Image size 512x512 | Image width 400 mm | CT image 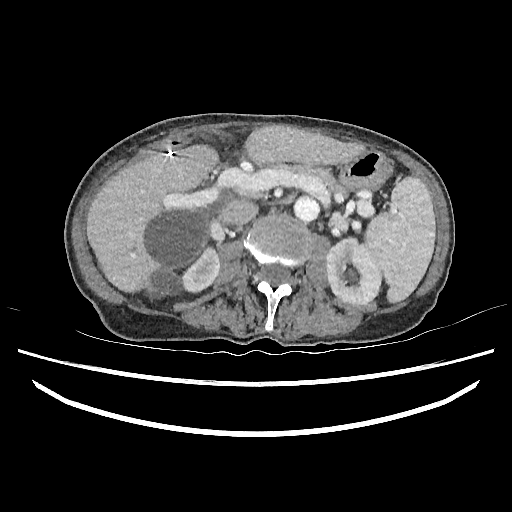

kidney: 326,238,379,304; 211,223,220,239; 183,248,219,291 | liver: 87,145,217,294; 246,127,360,165 | liver lesion: 144,190,228,297